Slice 64 of 155 | 240x240 px
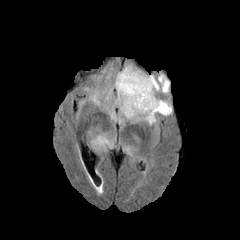
FLAIR magnetic resonance.
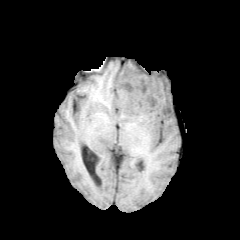
Same slice, T1-weighted MRI.
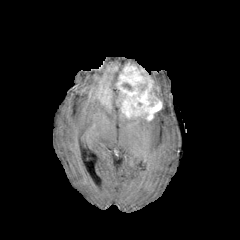
Post-contrast T1-weighted MR image of the same slice.
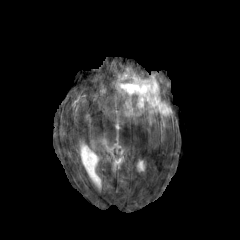
T2-weighted MR of the same slice.
{"edema": ["x1=89, y1=70, x2=172, y2=125", "x1=94, y1=134, x2=113, y2=151"], "enhancing_tumor": ["x1=101, y1=86, x2=111, y2=109", "x1=115, y1=63, x2=162, y2=120"], "non-enhancing_tumor_core": ["x1=122, y1=83, x2=133, y2=91"]}